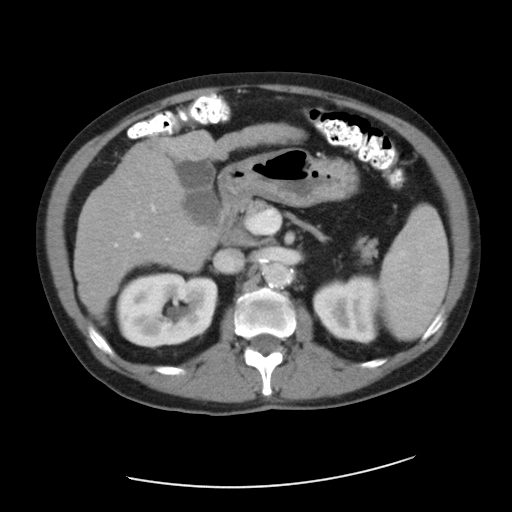
CT. 512x512. Abdomen. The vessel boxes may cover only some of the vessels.
4 hepatic vessel regions are located at bbox=[151, 204, 154, 210]; bbox=[134, 232, 140, 237]; bbox=[131, 213, 133, 216]; bbox=[114, 243, 117, 245]. The liver tumor is at bbox=[183, 133, 211, 159].